Liver. 512x512. Image width 385 mm. CT scan slice.

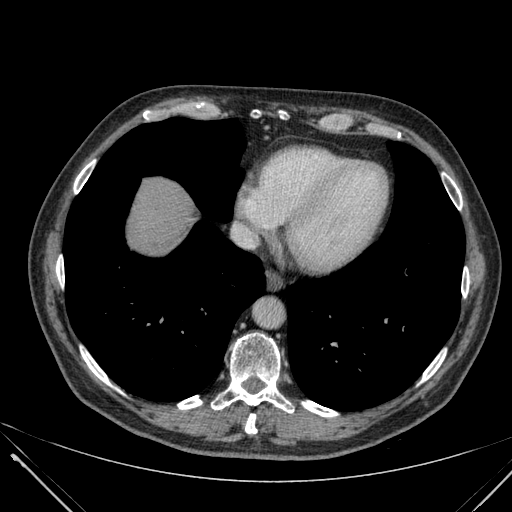

The liver lies within 130:179:197:253.